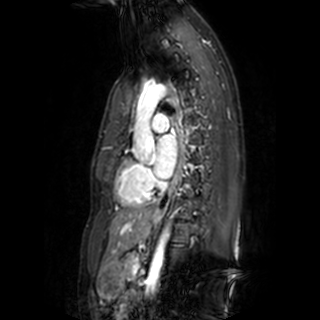

MRI slice. Heart. left_atrium:
  - left=154, top=135, right=177, bottom=178